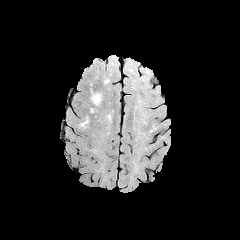
FLAIR MRI.
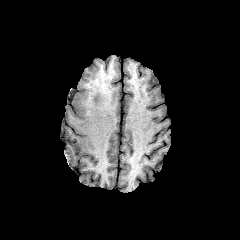
Same slice, T1-weighted magnetic resonance.
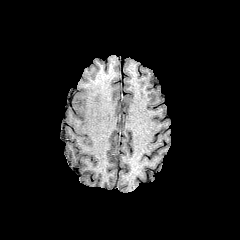
Post-contrast T1-weighted MRI.
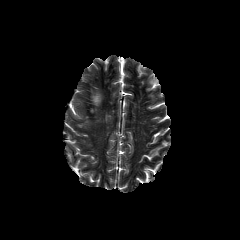
T2-weighted magnetic resonance.
Head.
{
  "edema": [
    "[90,89,101,107]"
  ]
}